Liver | Image width 500 mm | CT scan slice 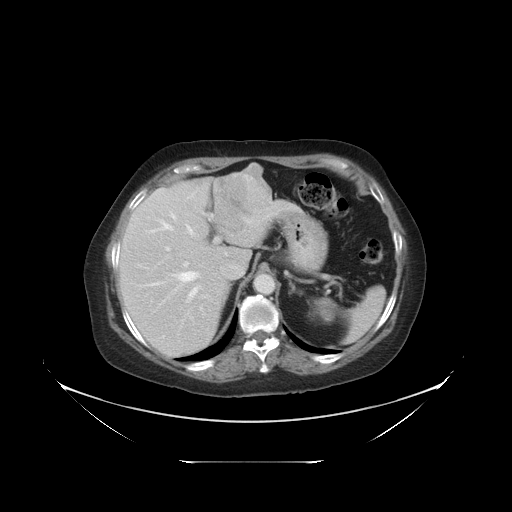
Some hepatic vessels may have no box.
The liver tumor is at 214,163,271,232. 11 hepatic vessel regions are located at 147,220,172,232; 200,307,202,309; 166,247,169,250; 172,271,198,281; 149,281,162,285; 170,213,175,218; 186,287,199,302; 184,262,187,266; 220,261,243,279; 215,238,218,242; 186,225,192,234.